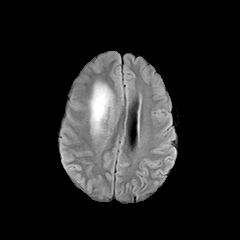
FLAIR magnetic resonance.
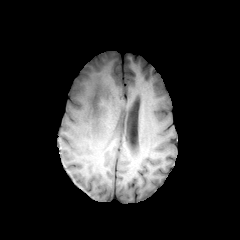
Same slice, T1-weighted MR image.
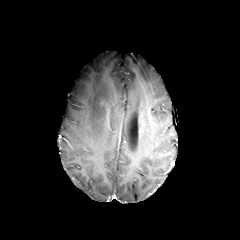
Post-contrast T1-weighted MR image.
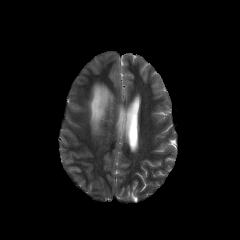
T2-weighted MR image of the same slice.
Brain
The edema appears at region(90, 84, 111, 133).